FLAIR MRI.
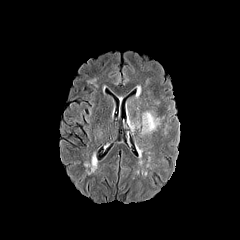
T1-weighted MR image.
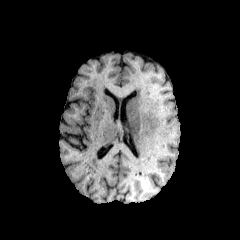
Post-contrast T1-weighted MRI.
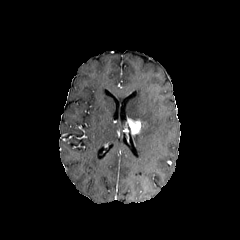
T2-weighted MR.
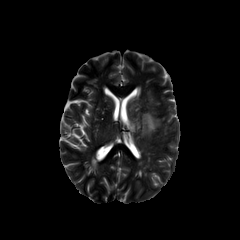
240x240 px
The edema is bounded by left=141, top=113, right=159, bottom=135. The enhancing tumor is located at left=127, top=120, right=140, bottom=133.